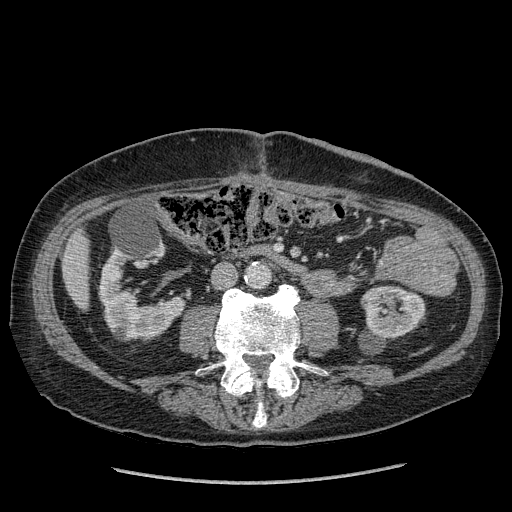

CT image. kidney:
  - l=362, t=286, r=424, b=338
  - l=99, t=248, r=184, b=338
liver:
  - l=62, t=228, r=88, b=309